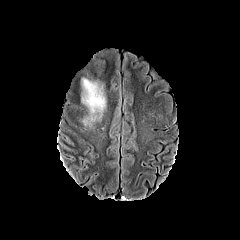
FLAIR MR image.
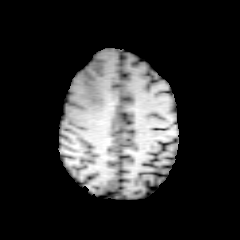
T1-weighted MR.
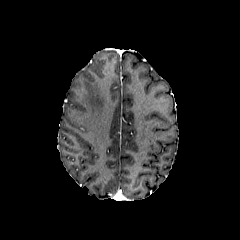
Post-contrast T1-weighted magnetic resonance.
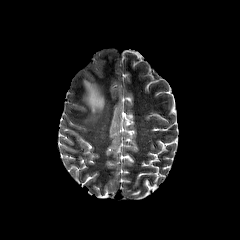
T2-weighted magnetic resonance of the same slice.
Brain | 240x240 px
<segmentation>
  <edema>bbox=[82, 79, 106, 114]</edema>
</segmentation>